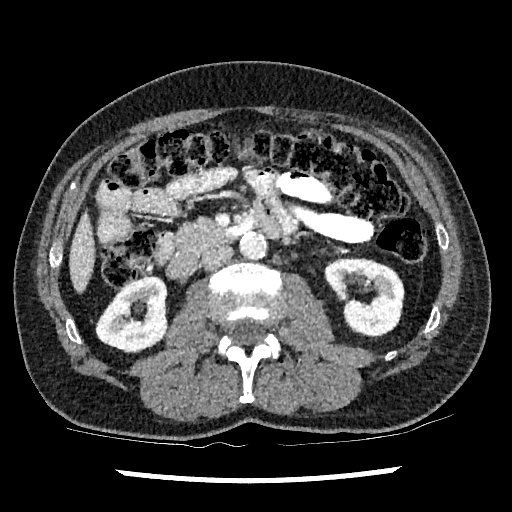

CT scan slice. Image size 512x512. The liver is bounded by {"x1": 69, "y1": 215, "x2": 94, "y2": 291}. 2 kidney regions appear at {"x1": 97, "y1": 277, "x2": 165, "y2": 350}, {"x1": 326, "y1": 259, "x2": 403, "y2": 334}.